Head
FLAIR MRI.
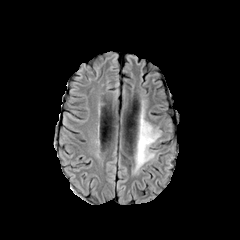
T1-weighted MR image.
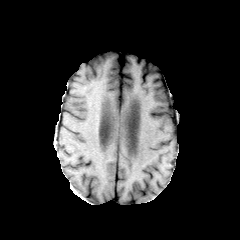
Post-contrast T1-weighted magnetic resonance.
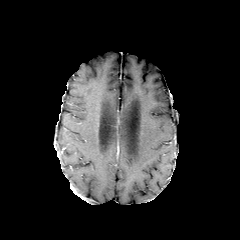
T2-weighted MR.
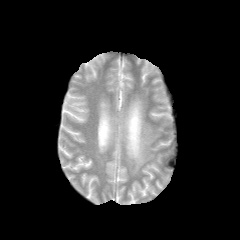
<segmentation>
  <edema>(left=132, top=111, right=161, bottom=171)</edema>
</segmentation>